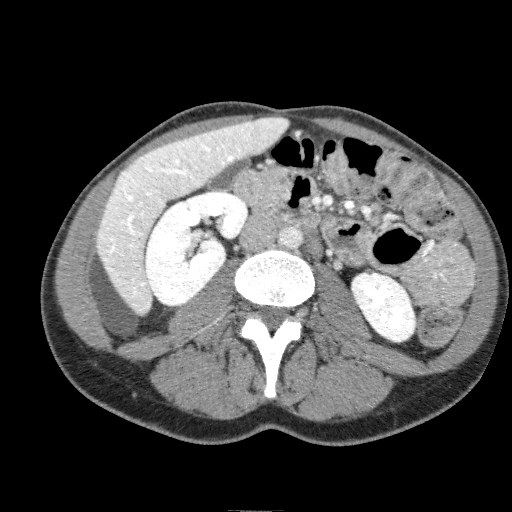

CT image
kidney: 352:273:414:341, 146:192:246:305 | liver: 96:116:289:314